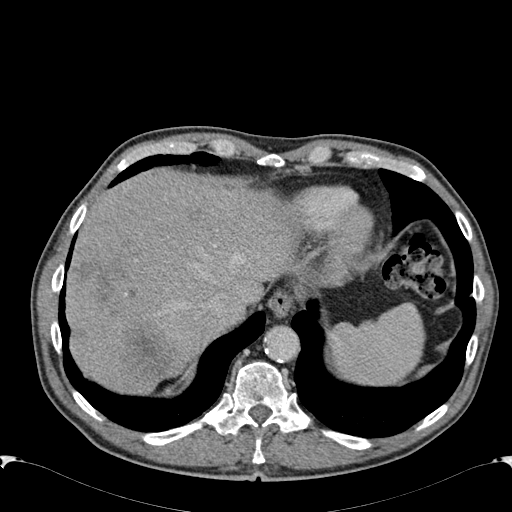 CT image

liver:
  - 66:169:298:394
  - 315:267:344:286
hepatic_lesion:
  - 122:325:170:378
  - 78:258:125:315